240x240. Image width 240 mm.
FLAIR MR.
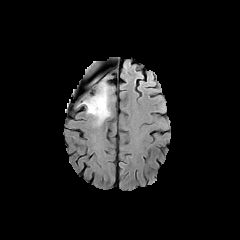
T1-weighted MR image.
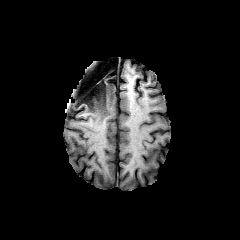
Post-contrast T1-weighted magnetic resonance.
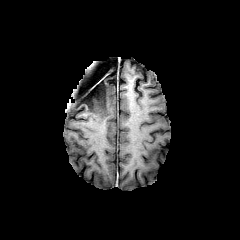
T2-weighted MR.
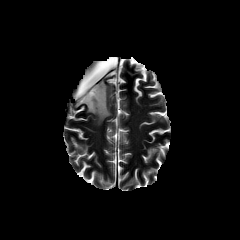
non-enhancing tumor core: (82, 82, 104, 105) | edema: (82, 83, 112, 125)